Field of view 351x351 mm | CT | Slice index 116

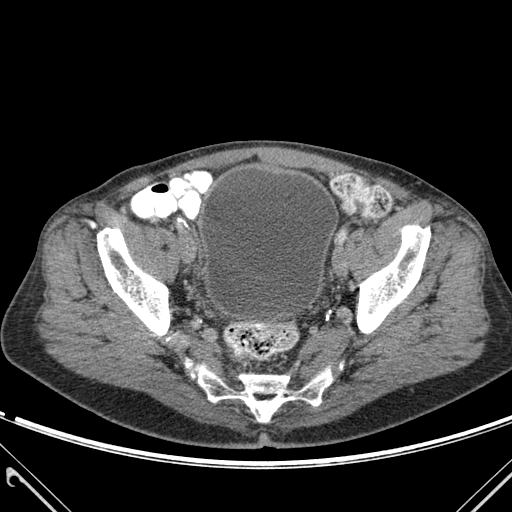
<segmentation>
  <urinary_bladder>region(202, 169, 336, 317)</urinary_bladder>
  <bone>region(196, 365, 332, 421); region(357, 225, 430, 333); region(97, 228, 169, 335)</bone>
</segmentation>